Slice 62 of 122, CT, Liver, Image size 512x512
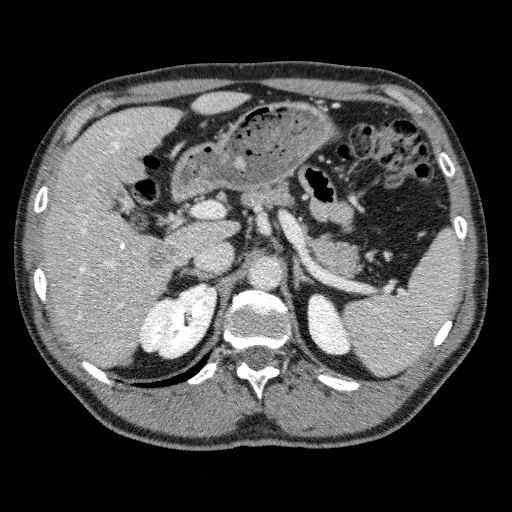
focal liver lesion: {"x1": 146, "y1": 240, "x2": 178, "y2": 268}, {"x1": 124, "y1": 160, "x2": 142, "y2": 177} | kidney: {"x1": 309, "y1": 295, "x2": 349, "y2": 353}, {"x1": 139, "y1": 284, "x2": 215, "y2": 357} | liver: {"x1": 39, "y1": 106, "x2": 239, "y2": 366}, {"x1": 192, "y1": 91, "x2": 251, "y2": 113}